Brain
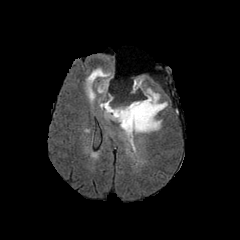
FLAIR MR image.
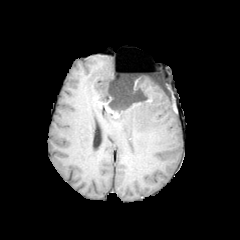
T1-weighted MR.
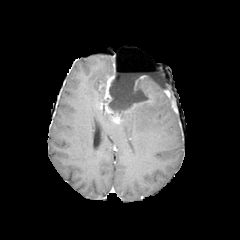
Post-contrast T1-weighted MR.
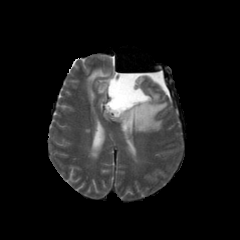
T2-weighted MR.
2 edema regions are located at <box>86,68,111,107</box>, <box>115,76,167,151</box>. 2 enhancing tumor regions appear at <box>100,101,112,112</box>, <box>99,75,113,100</box>. The non-enhancing tumor core is located at <box>108,78,149,119</box>.